Liver. 512x512 px. CT scan slice. Slice index 471.

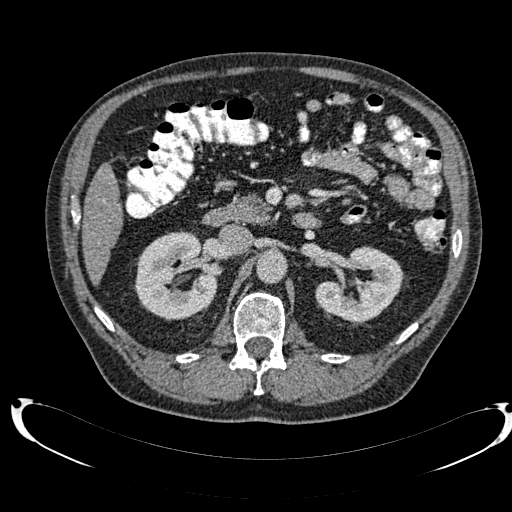

kidney: region(135, 232, 222, 319); region(315, 247, 402, 323) | liver: region(82, 163, 121, 284)